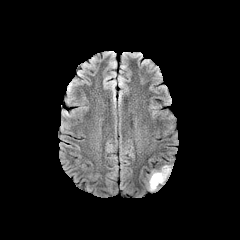
FLAIR MR.
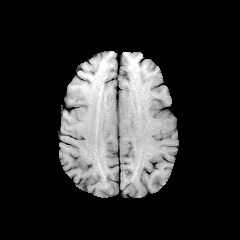
T1-weighted MR image.
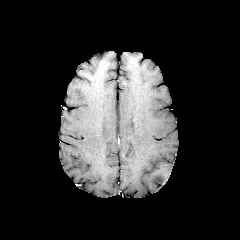
Post-contrast T1-weighted MRI.
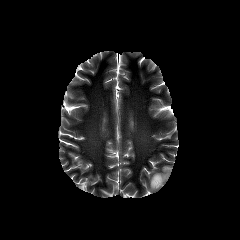
T2-weighted MRI.
edema: bbox(148, 165, 172, 191)